Computed tomography | Liver
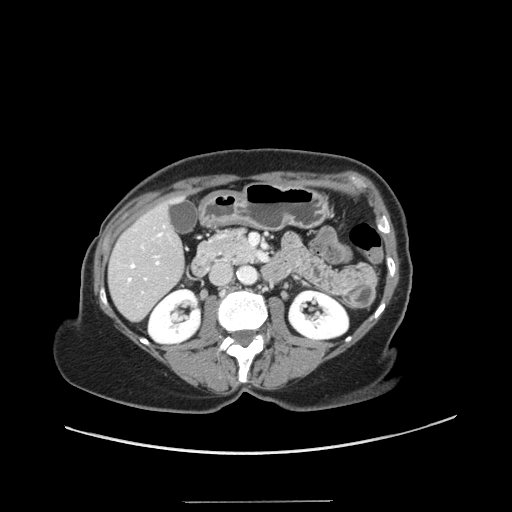 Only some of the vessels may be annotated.
4 hepatic vessel regions are located at x1=158 y1=233 x2=160 y2=235, x1=155 y1=256 x2=159 y2=263, x1=128 y1=278 x2=131 y2=281, x1=131 y1=263 x2=134 y2=267.